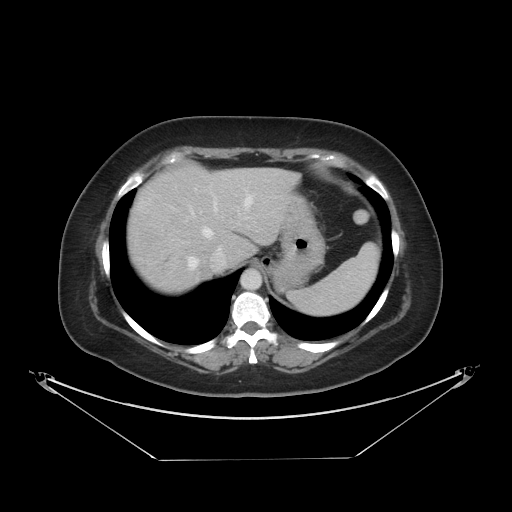
CT image | Image size 512x512

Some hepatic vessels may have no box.
{
  "hepatic_vessel": [
    "243:190:254:206",
    "191:209:192:213",
    "188:257:198:268",
    "212:194:217:211",
    "202:226:213:237"
  ]
}